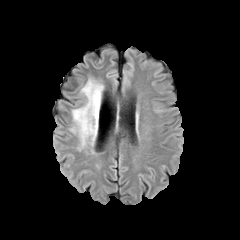
FLAIR MR image.
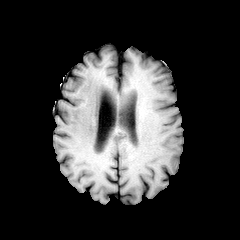
T1-weighted magnetic resonance of the same slice.
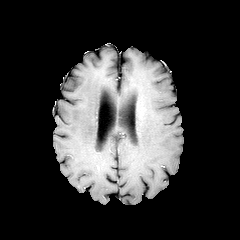
Same slice, post-contrast T1-weighted MR.
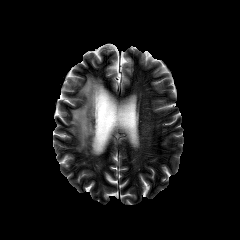
T2-weighted MR of the same slice.
Head
edema: (x1=70, y1=78, x2=103, y2=149)